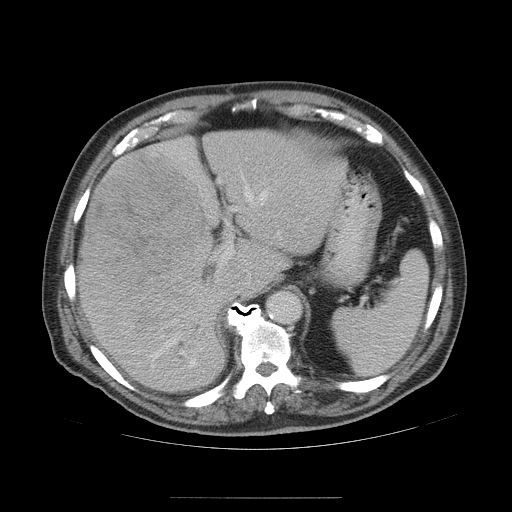 Abdomen; Computed tomography

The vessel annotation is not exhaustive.
The principal 15 hepatic vessel regions (of 20) are located at x1=164, y1=333, x2=183, y2=347; x1=218, y1=178, x2=221, y2=182; x1=201, y1=194, x2=206, y2=205; x1=196, y1=341, x2=198, y2=344; x1=231, y1=207, x2=237, y2=210; x1=172, y1=319, x2=178, y2=324; x1=245, y1=186, x2=252, y2=201; x1=241, y1=173, x2=244, y2=179; x1=259, y1=190, x2=267, y2=204; x1=189, y1=354, x2=196, y2=367; x1=245, y1=263, x2=251, y2=271; x1=200, y1=348, x2=202, y2=350; x1=196, y1=319, x2=207, y2=324; x1=246, y1=224, x2=248, y2=226; x1=209, y1=201, x2=216, y2=219. The liver tumor lies within x1=79, y1=153, x2=206, y2=314.